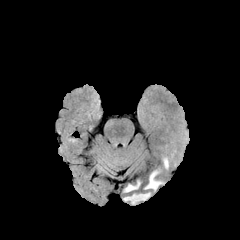
FLAIR MR.
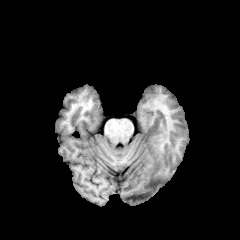
T1-weighted MRI of the same slice.
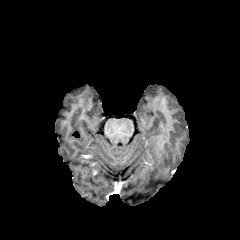
Post-contrast T1-weighted magnetic resonance of the same slice.
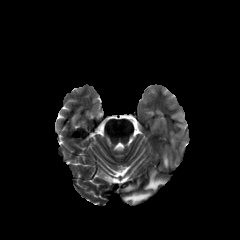
T2-weighted MR image.
{"edema": ["<box>123,170,165,204</box>", "<box>163,157,168,167</box>", "<box>123,180,139,192</box>"]}